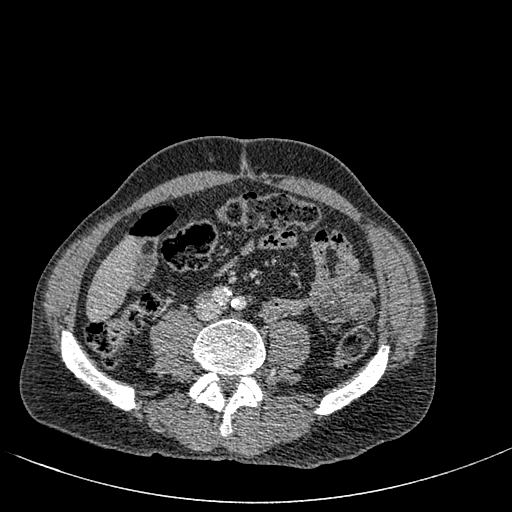 512x512 px. CT. The liver is located at (x1=87, y1=240, x2=134, y2=318).